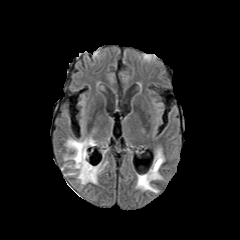
FLAIR magnetic resonance.
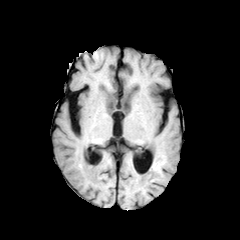
T1-weighted magnetic resonance.
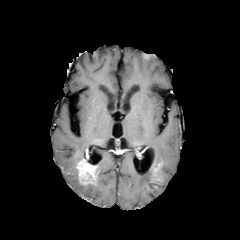
Post-contrast T1-weighted MRI.
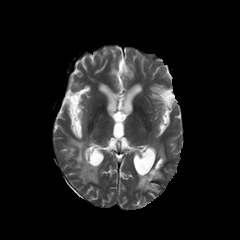
Same slice, T2-weighted MR.
Brain.
The non-enhancing tumor core is at 76, 151, 89, 163. 2 edema regions appear at 65, 140, 87, 183; 138, 153, 163, 192. The enhancing tumor is at 76, 158, 96, 177.